FLAIR MR image.
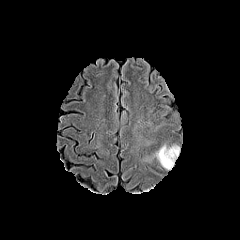
T1-weighted MRI.
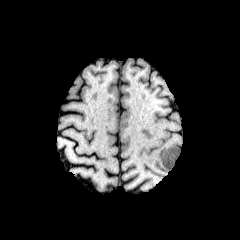
Post-contrast T1-weighted MRI.
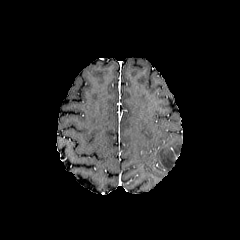
T2-weighted magnetic resonance.
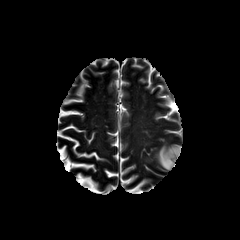
240x240 px
Findings:
• edema: 159,148,175,169